Slice index 15; Magnetic resonance; 33x52 px; Medial temporal lobe 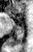
<segmentation>
  <anterior_hippocampus>l=11, t=13, r=15, b=18</anterior_hippocampus>
  <posterior_hippocampus>l=14, t=32, r=23, b=44</posterior_hippocampus>
</segmentation>